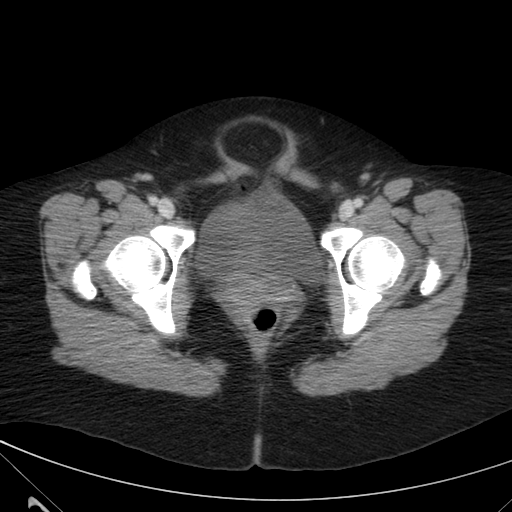 CT image
Annotated regions:
- urinary bladder: region(195, 192, 310, 275)